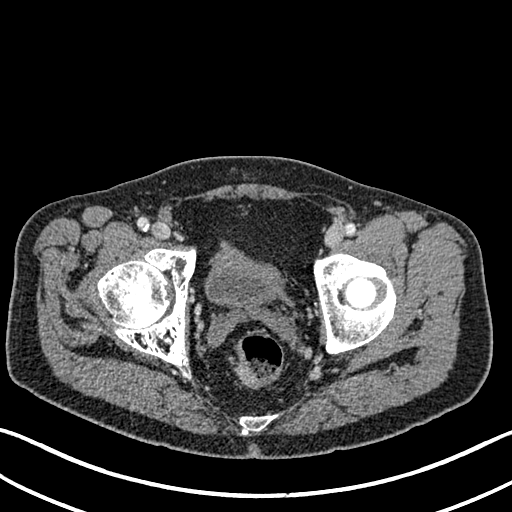

CT slice

urinary bladder: left=205, top=247, right=284, bottom=306